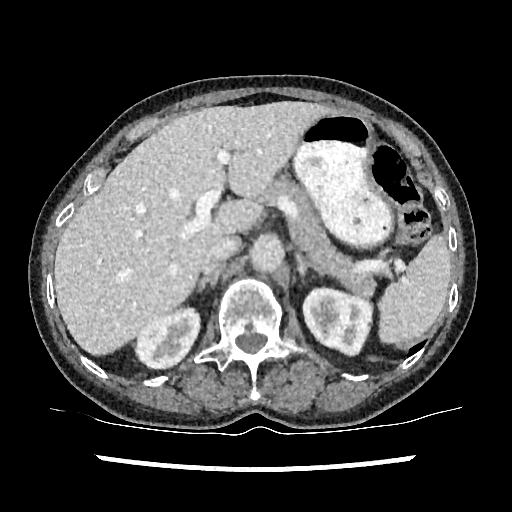
Liver | CT image
<segmentation>
  <liver><bbox>55, 102, 331, 353</bbox></liver>
  <kidney><bbox>137, 310, 198, 371</bbox>, <bbox>304, 289, 371, 353</bbox></kidney>
</segmentation>